Slice index 159; Liver; CT image; Field of view 341 mm wide, 2.50 mm slice spacing

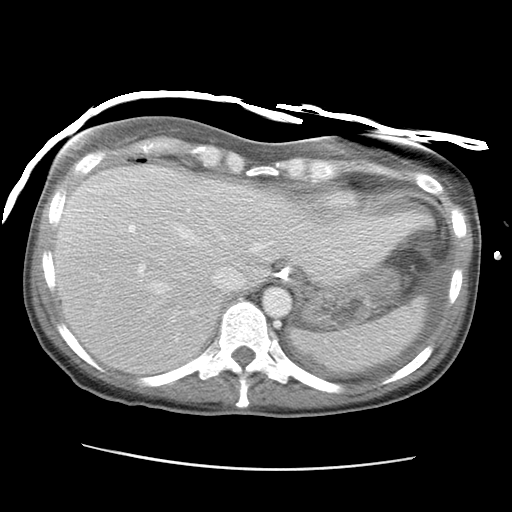 <segmentation>
  <liver>52,164,431,373</liver>
</segmentation>